FLAIR magnetic resonance.
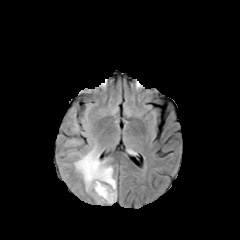
T1-weighted MR.
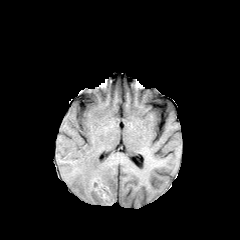
Post-contrast T1-weighted MR.
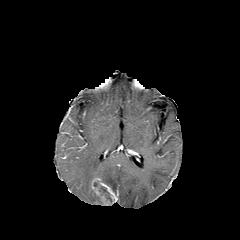
T2-weighted magnetic resonance.
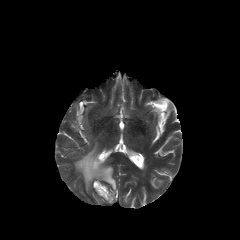
Head
Enhancing tumor — rect(100, 182, 115, 197).
Edema — rect(69, 141, 116, 203); rect(66, 139, 78, 145).
Non-enhancing tumor core — rect(94, 180, 112, 201).